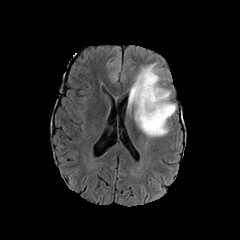
FLAIR MR.
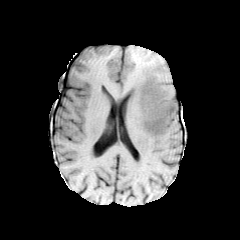
T1-weighted MR of the same slice.
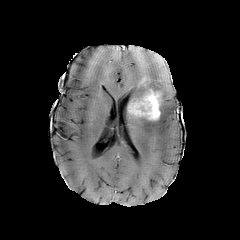
Same slice, post-contrast T1-weighted MRI.
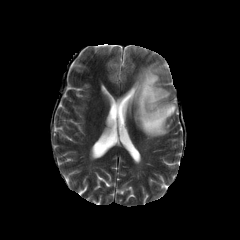
Same slice, T2-weighted MR image.
Enhancing tumor — rect(128, 87, 160, 119).
Edema — rect(128, 62, 176, 137).